Brain | Field of view 240x240 mm
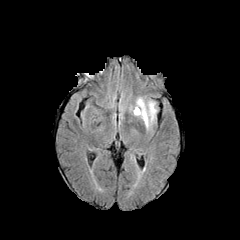
FLAIR magnetic resonance.
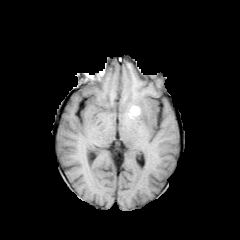
T1-weighted magnetic resonance.
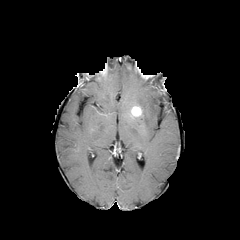
Post-contrast T1-weighted MRI.
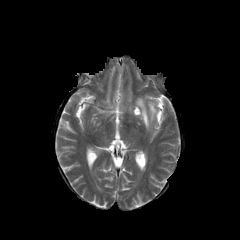
T2-weighted magnetic resonance.
The edema is bounded by <bbox>136, 98, 156, 128</bbox>. The enhancing tumor is located at <bbox>131, 105, 142, 116</bbox>.